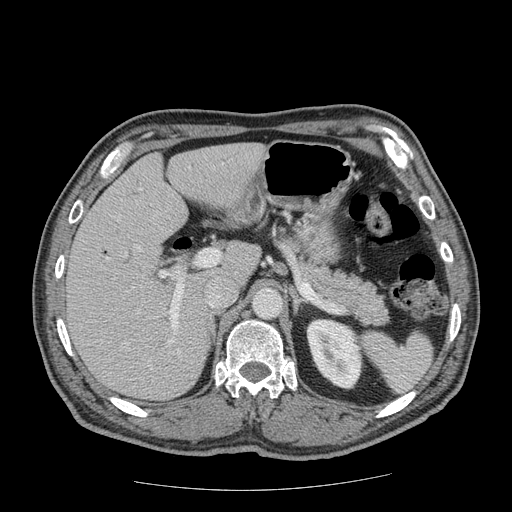 Computed tomography. Pancreas = bbox(275, 226, 390, 328).